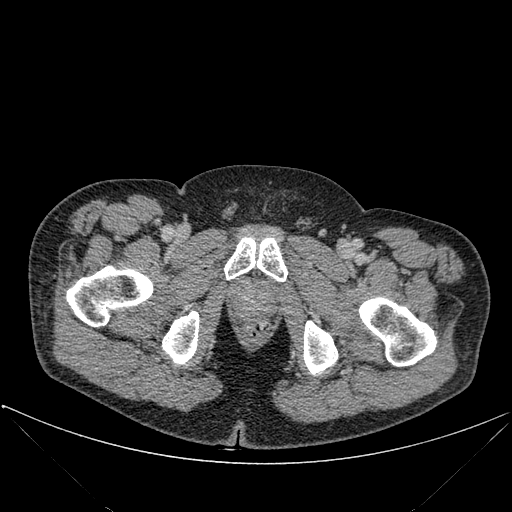 Computed tomography | 512x512 px

Bone at bbox(162, 311, 199, 364); bbox(359, 297, 436, 366); bbox(224, 237, 287, 281); bbox(66, 266, 152, 326); bbox(304, 321, 337, 374).